FLAIR MR image.
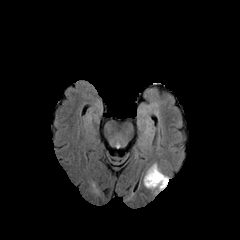
T1-weighted MRI.
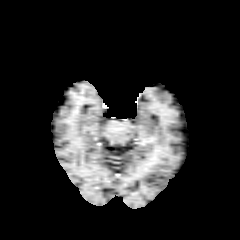
Post-contrast T1-weighted MRI.
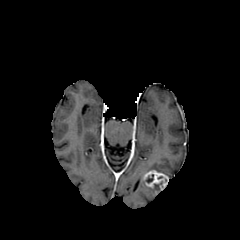
T2-weighted magnetic resonance.
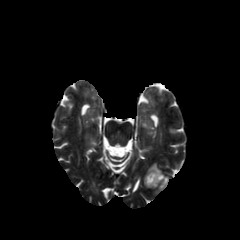
Brain
Enhancing tumor: bounding box <bbox>143, 170, 168, 190</bbox>.
Edema: bounding box <bbox>142, 177, 160, 194</bbox>, <bbox>144, 162, 164, 174</bbox>.